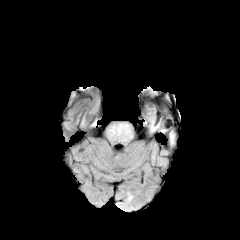
FLAIR MR image.
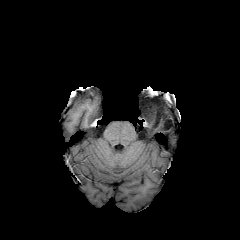
Same slice, T1-weighted MRI.
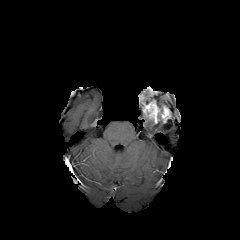
Post-contrast T1-weighted MR image of the same slice.
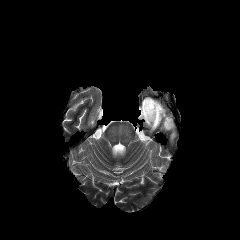
Same slice, T2-weighted MR.
240x240 px
edema: 150:120:163:130 | enhancing tumor: 144:102:160:121 | non-enhancing tumor core: 156:106:165:121